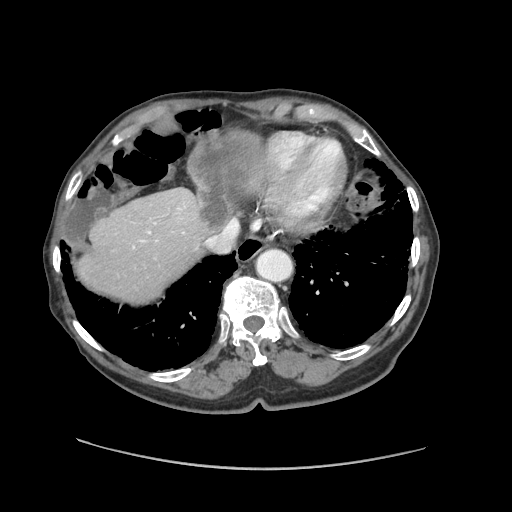
CT image; Abdomen
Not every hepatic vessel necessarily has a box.
The liver tumor appears at (left=191, top=136, right=255, bottom=223). 4 hepatic vessel regions are located at (left=206, top=218, right=238, bottom=252), (left=139, top=239, right=146, bottom=242), (left=132, top=245, right=134, bottom=248), (left=155, top=240, right=157, bottom=241).